FLAIR MR image.
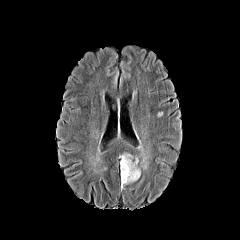
T1-weighted MR.
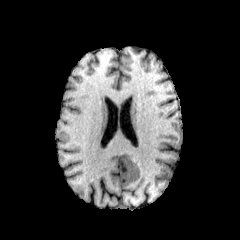
Post-contrast T1-weighted MR.
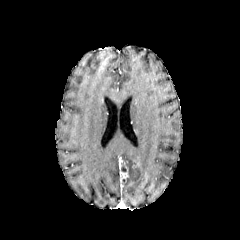
T2-weighted MR image.
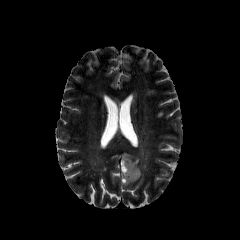
Brain.
The edema is bounded by x1=119 y1=153 x2=140 y2=187. The enhancing tumor is located at x1=120 y1=160 x2=129 y2=184.